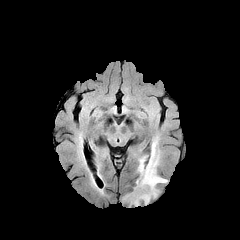
FLAIR magnetic resonance.
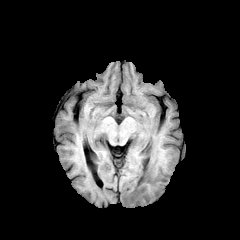
Same slice, T1-weighted MR image.
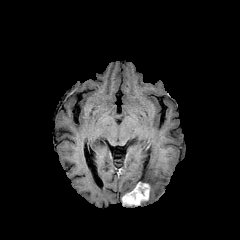
Post-contrast T1-weighted MR.
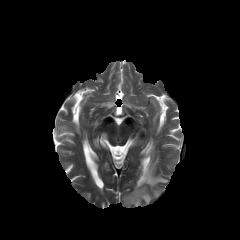
T2-weighted MR image.
Enhancing tumor: x1=122 y1=181 x2=149 y2=205.
Edema: x1=136 y1=139 x2=167 y2=204.